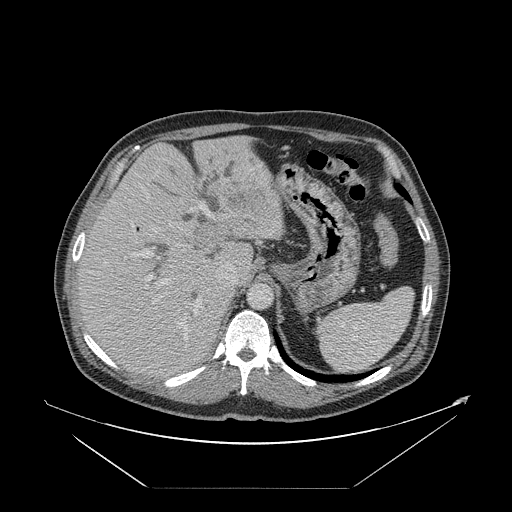

CT scan slice | Liver
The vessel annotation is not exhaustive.
The liver tumor is located at (x1=196, y1=181, x2=267, y2=242). 15 hepatic vessel regions appear at (x1=189, y1=295, x2=201, y2=314), (x1=141, y1=186, x2=143, y2=189), (x1=215, y1=258, x2=242, y2=290), (x1=151, y1=228, x2=163, y2=232), (x1=210, y1=186, x2=212, y2=188), (x1=156, y1=278, x2=170, y2=286), (x1=146, y1=285, x2=147, y2=288), (x1=131, y1=223, x2=133, y2=230), (x1=221, y1=177, x2=227, y2=181), (x1=179, y1=316, x2=188, y2=340), (x1=130, y1=248, x2=153, y2=257), (x1=187, y1=200, x2=210, y2=215), (x1=145, y1=275, x2=152, y2=281), (x1=152, y1=294, x2=165, y2=303), (x1=157, y1=257, x2=159, y2=259).